CT slice | Slice 505 of 733 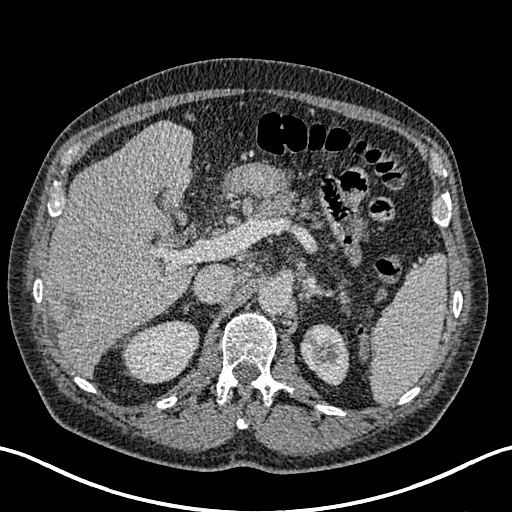
focal liver lesion: <box>51,284,98,327</box>, <box>149,181,169,202</box> | kidney: <box>301,325,347,383</box>, <box>125,322,197,382</box> | liver: <box>45,121,195,376</box>